FLAIR magnetic resonance.
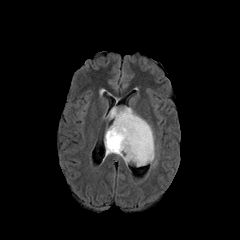
T1-weighted magnetic resonance.
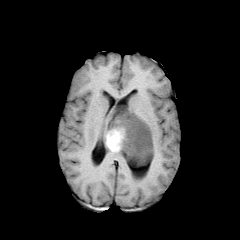
Post-contrast T1-weighted MR image.
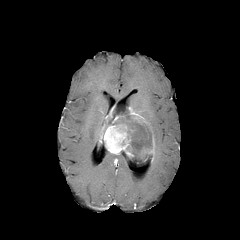
T2-weighted MR.
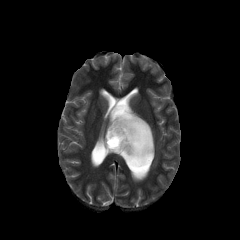
Image size 240x240 | Head
Segmented structures:
- non-enhancing tumor core: x1=113 y1=106 x2=152 y2=165
- enhancing tumor: x1=128 y1=107 x2=148 y2=125, x1=104 y1=116 x2=133 y2=157, x1=142 y1=136 x2=154 y2=161
- edema: x1=148 y1=145 x2=157 y2=167, x1=148 y1=122 x2=155 y2=142, x1=117 y1=154 x2=135 y2=166